Brain, 240x240 px
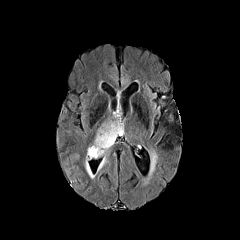
FLAIR MR.
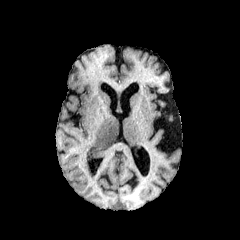
T1-weighted MR.
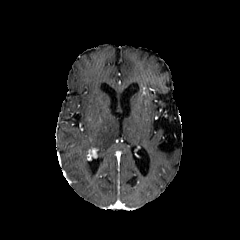
Post-contrast T1-weighted magnetic resonance.
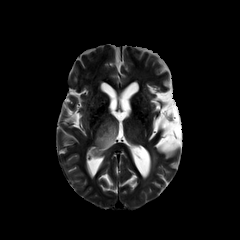
Same slice, T2-weighted MR image.
* enhancing tumor: (left=87, top=149, right=97, bottom=160)
* edema: (left=92, top=121, right=118, bottom=155), (left=83, top=160, right=94, bottom=178)